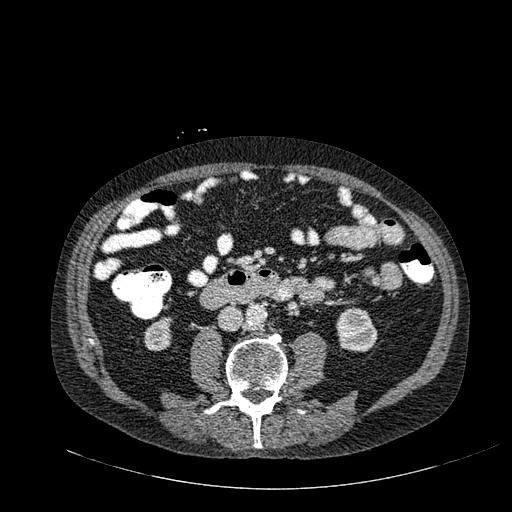

CT image, Abdomen
2 kidney regions are located at region(336, 307, 377, 352); region(144, 317, 172, 351).